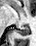
Magnetic resonance | Medial temporal lobe | 36x46 px
posterior hippocampus: 14:27:29:35